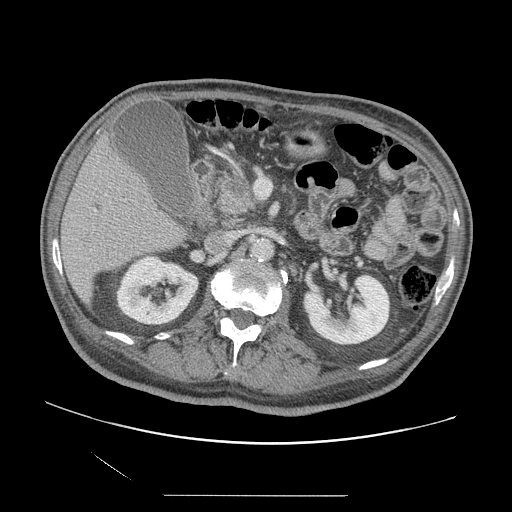 CT slice | Abdomen

Pancreatic tumor: bounding box bbox(230, 181, 249, 197).
Pancreas: bounding box bbox(215, 174, 255, 220).